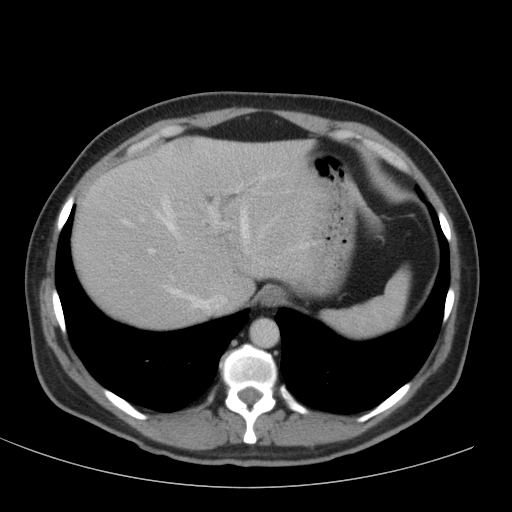
CT

<segmentation>
  <liver>73,138,326,327</liver>
</segmentation>